Slice 52/155.
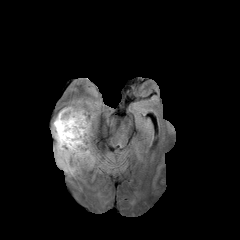
FLAIR magnetic resonance.
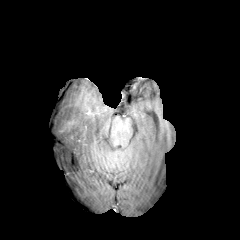
T1-weighted MRI.
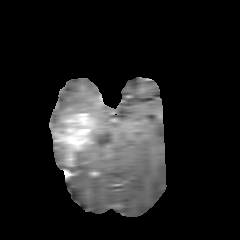
Post-contrast T1-weighted MRI.
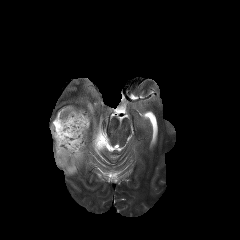
T2-weighted magnetic resonance of the same slice.
2 edema regions are located at <box>51,105,84,135</box>, <box>53,143,94,176</box>. The enhancing tumor is located at <box>53,108,93,165</box>. The non-enhancing tumor core lies within <box>56,150,63,160</box>.